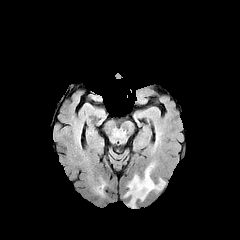
FLAIR MR image.
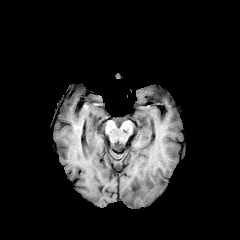
T1-weighted magnetic resonance.
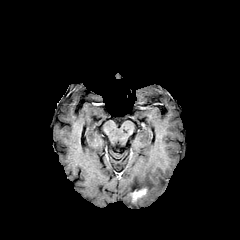
Same slice, post-contrast T1-weighted MR.
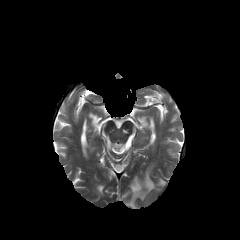
Same slice, T2-weighted MRI.
Brain.
Edema — bbox=[124, 163, 165, 200].
Enhancing tumor — bbox=[129, 188, 146, 202].